512x512, CT scan slice 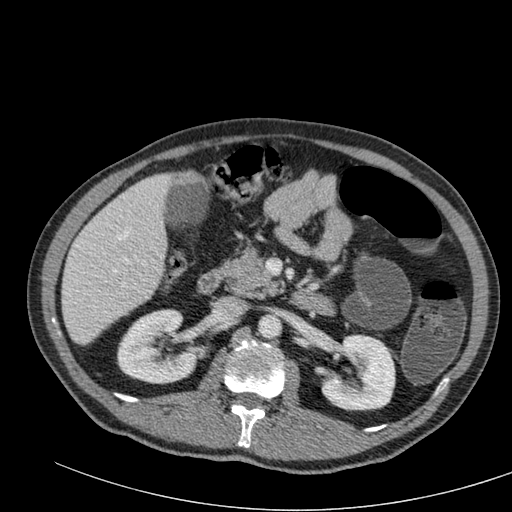
Kidney: <bbox>118, 310, 198, 382</bbox>, <bbox>322, 335, 394, 409</bbox>.
Liver: <bbox>62, 174, 172, 344</bbox>.